CT image 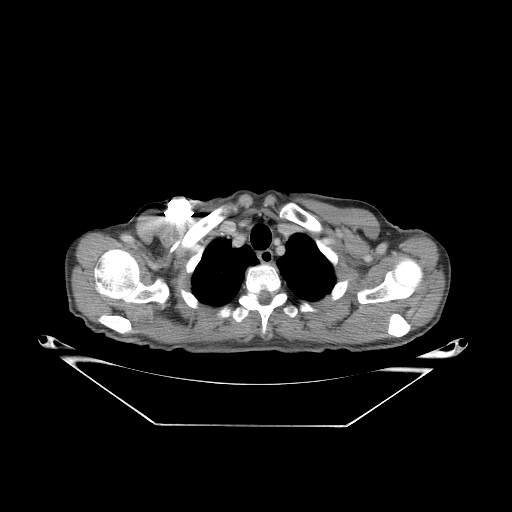 lung:
  - region(191, 238, 257, 306)
  - region(277, 233, 335, 301)
bone:
  - region(388, 314, 409, 336)
  - region(233, 265, 286, 332)
  - region(165, 198, 223, 271)
  - region(332, 281, 347, 298)
  - region(280, 204, 336, 262)
  - region(99, 315, 130, 332)
  - region(303, 304, 313, 311)
  - region(181, 290, 196, 307)
  - region(95, 250, 168, 302)
  - region(358, 259, 421, 303)